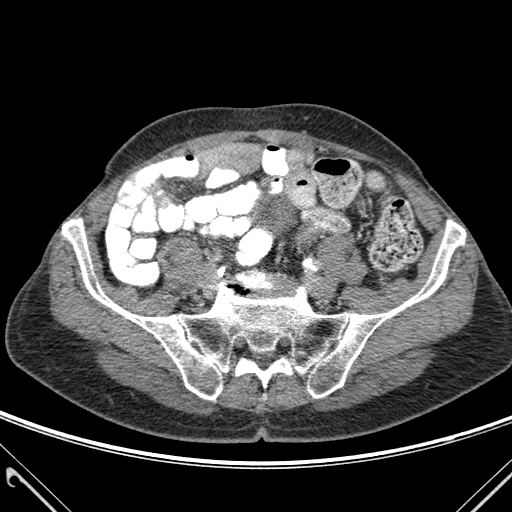

Computed tomography
2 bone regions are located at <box>62,218,465,400</box>, <box>235,358,292,387</box>.